FLAIR MRI.
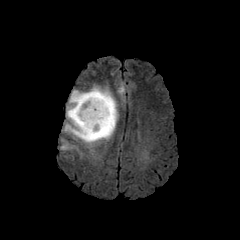
T1-weighted MR.
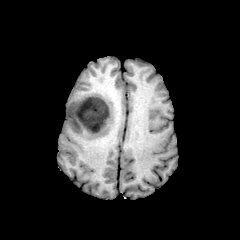
Post-contrast T1-weighted MR image.
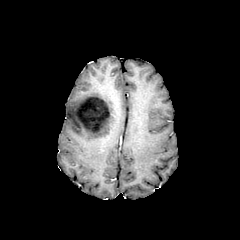
T2-weighted MR.
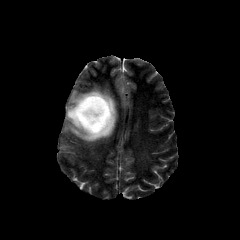
240x240 px, Head
Non-enhancing tumor core at box(70, 89, 116, 139).
Edema at box(110, 98, 118, 127); box(64, 86, 113, 145).